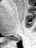

Medial temporal lobe, MRI slice
Annotated regions:
- posterior hippocampus: 7, 37, 19, 40